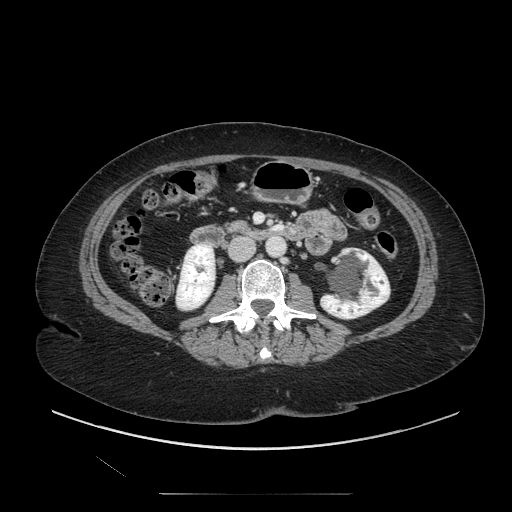

CT image. Abdomen.
Segmented structures:
- pancreas: region(227, 221, 250, 233)